Image width 350 mm; Computed tomography; Abdomen; 512x512 px
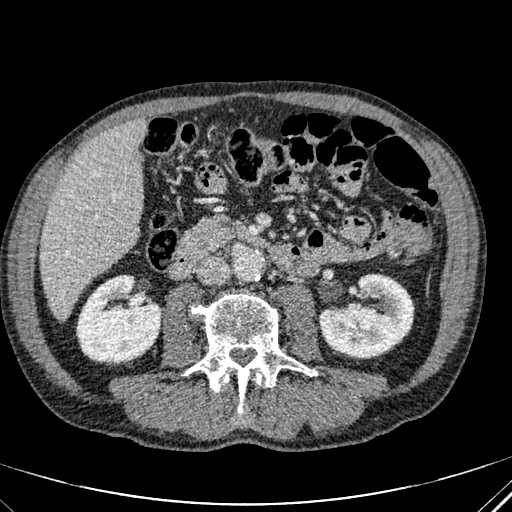
{
  "liver": [
    "rect(40, 119, 144, 318)"
  ],
  "kidney": [
    "rect(320, 275, 412, 356)",
    "rect(77, 276, 159, 361)"
  ]
}